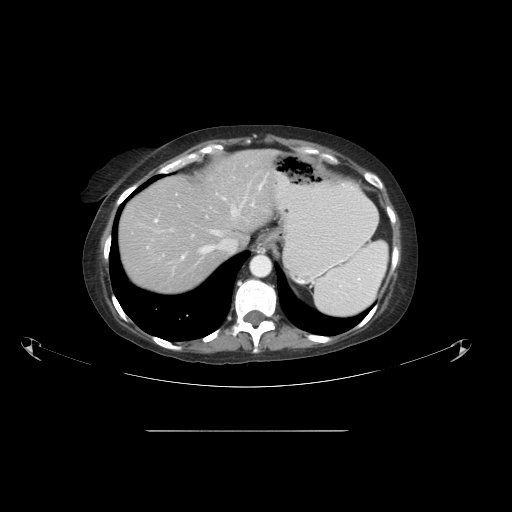 CT scan slice

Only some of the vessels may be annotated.
• hepatic vessel: 200 245 216 253, 231 204 238 219, 211 230 222 235, 147 246 148 248, 251 201 254 206, 244 195 246 201, 181 253 186 260, 191 234 193 236, 258 173 268 190, 154 219 157 222